FLAIR MRI.
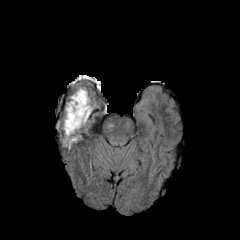
T1-weighted MR.
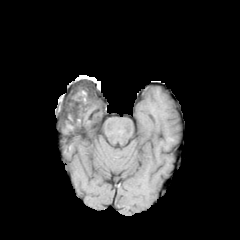
Post-contrast T1-weighted MR image.
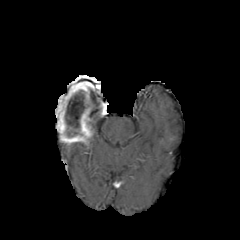
T2-weighted MR image.
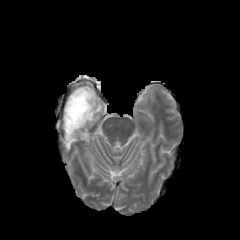
<segmentation>
  <non-enhancing_tumor_core>67:101:89:126</non-enhancing_tumor_core>
  <edema>67:110:87:135, 69:86:91:113</edema>
</segmentation>